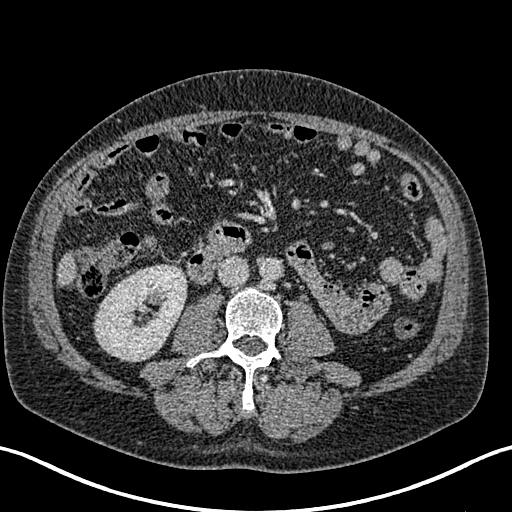

CT scan slice
{
  "liver": [
    "58,251,76,285"
  ],
  "kidney": [
    "95,265,186,361"
  ]
}